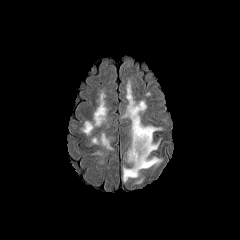
FLAIR magnetic resonance.
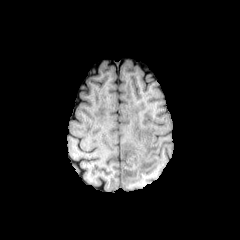
T1-weighted MRI of the same slice.
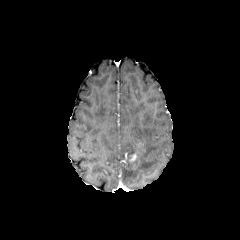
Post-contrast T1-weighted MRI.
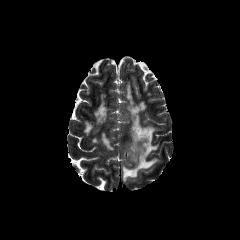
T2-weighted MR image of the same slice.
Brain
<segmentation>
  <edema>{"x1": 123, "y1": 82, "x2": 161, "y2": 183}, {"x1": 101, "y1": 134, "x2": 112, "y2": 150}, {"x1": 93, "y1": 94, "x2": 105, "y2": 126}, {"x1": 82, "y1": 122, "x2": 93, "y2": 135}</edema>
</segmentation>